FLAIR MR.
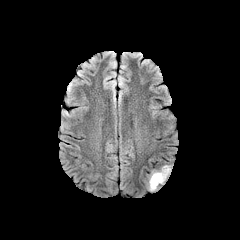
T1-weighted MR image.
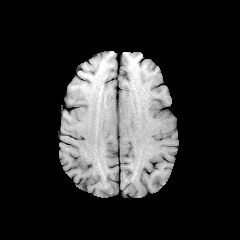
Post-contrast T1-weighted MRI.
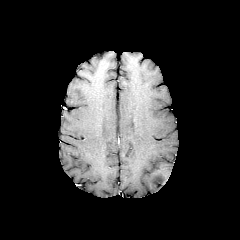
T2-weighted magnetic resonance.
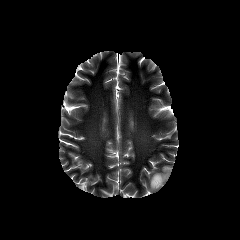
240x240; Head
The edema appears at (left=148, top=165, right=172, bottom=191).